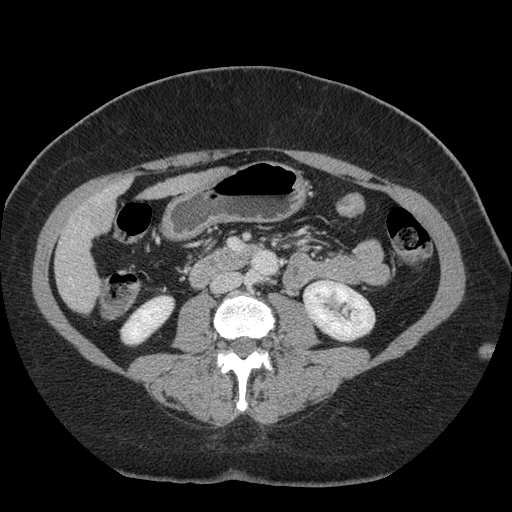

Computed tomography, Abdomen, 512x512 px
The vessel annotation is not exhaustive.
The liver tumor appears at box=[80, 204, 111, 230].